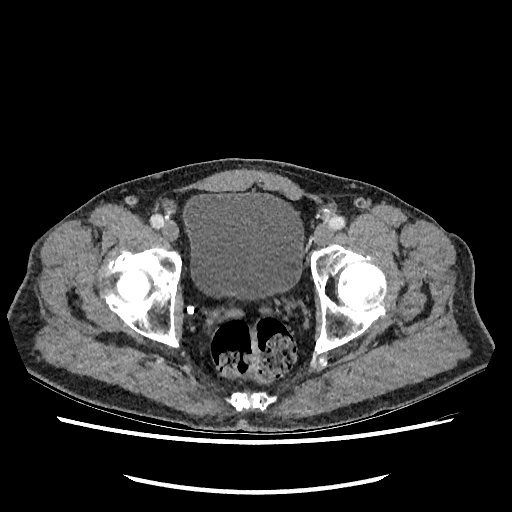

512x512, Pelvis, CT image
urinary_bladder:
  - x1=183 y1=191 x2=303 y2=299